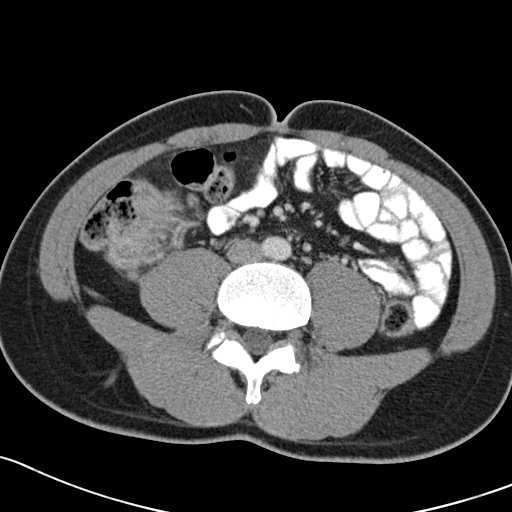

CT
The colon tumor is bounded by region(108, 181, 179, 267).